Liver; Computed tomography; Slice index 72; Field of view 291x291 mm

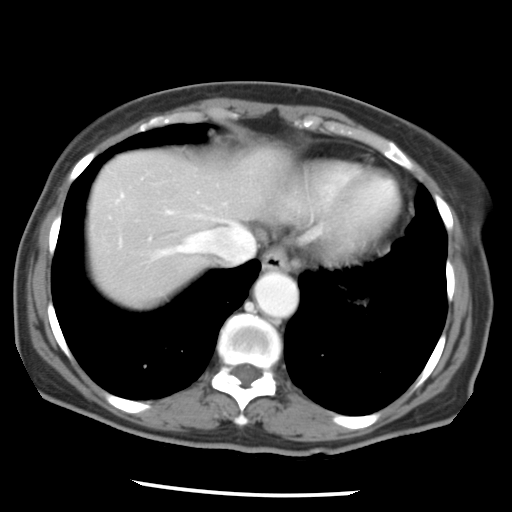
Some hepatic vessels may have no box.
Hepatic vessel — 154 204 253 262, 222 202 226 205, 115 192 124 202, 166 209 174 214.